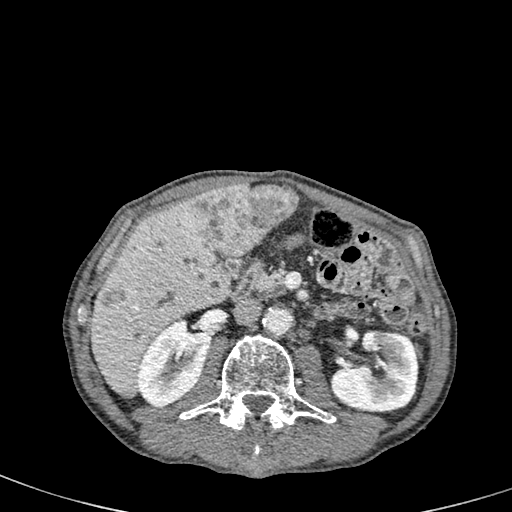
Abdomen, CT
2 focal liver lesion regions are bounded by bbox=[102, 288, 125, 306]; bbox=[197, 184, 296, 256]. 2 kidney regions are located at bbox=[137, 316, 210, 406]; bbox=[332, 329, 417, 410]. The liver appears at bbox=[91, 197, 232, 397].